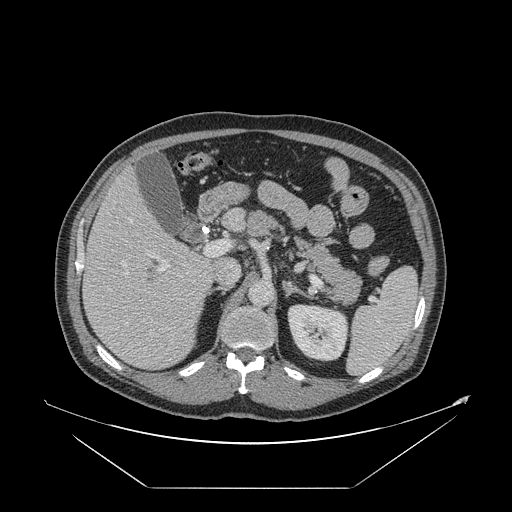 Abdomen, CT scan slice

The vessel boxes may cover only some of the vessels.
hepatic vessel: bbox=[205, 240, 229, 256]; bbox=[150, 331, 152, 334]; bbox=[129, 219, 131, 223]; bbox=[121, 261, 125, 266]; bbox=[224, 261, 239, 282]; bbox=[149, 254, 168, 271]; bbox=[124, 272, 127, 275]